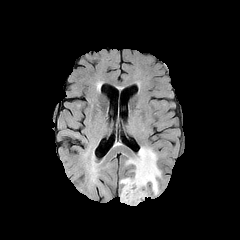
FLAIR magnetic resonance.
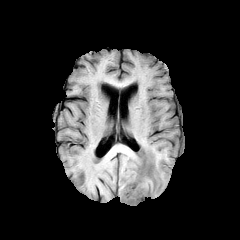
T1-weighted magnetic resonance.
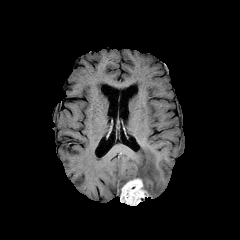
Post-contrast T1-weighted MRI.
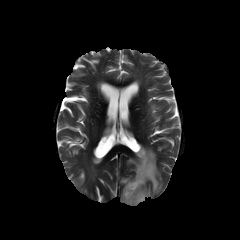
Same slice, T2-weighted MR image.
Brain
edema:
  - (left=126, top=146, right=160, bottom=195)
  - (left=119, top=177, right=133, bottom=184)
enhancing_tumor:
  - (left=120, top=178, right=148, bottom=205)